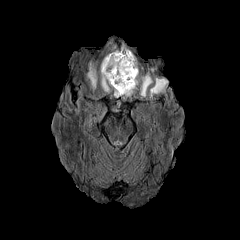
FLAIR MR image.
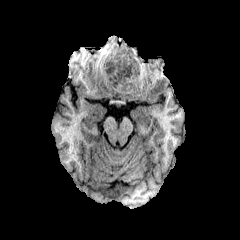
T1-weighted MRI of the same slice.
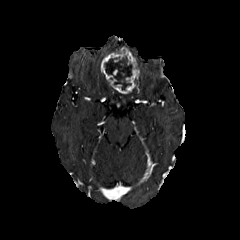
Same slice, post-contrast T1-weighted magnetic resonance.
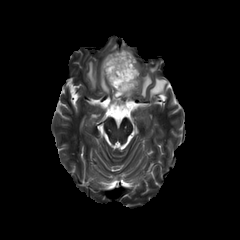
Same slice, T2-weighted MR image.
Annotated regions:
- non-enhancing tumor core: [103,56,132,90]
- enhancing tumor: [100,45,140,97]
- edema: [150,79,167,99], [140,72,151,96], [101,41,115,51], [101,74,109,92], [86,61,96,90]